Slice 94 of 144. CT image. Abdomen.

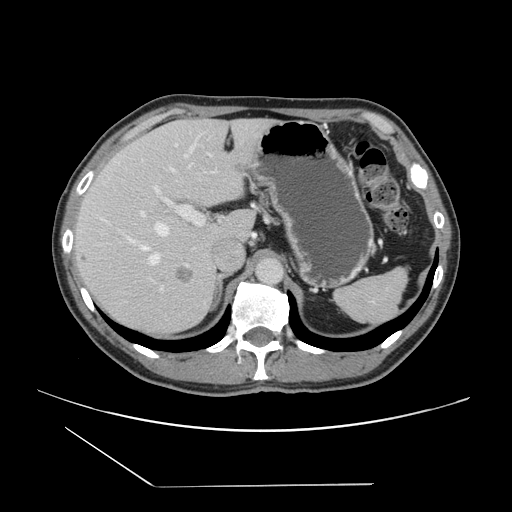 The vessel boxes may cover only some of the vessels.
Segmented structures:
• liver tumor: 175, 268, 193, 282
• hepatic vessel: 203, 170, 206, 172; 214, 169, 216, 171; 171, 168, 174, 170; 138, 245, 140, 248; 185, 135, 200, 157; 118, 229, 120, 231; 211, 171, 215, 172; 159, 255, 159, 258; 141, 159, 142, 160; 108, 223, 109, 224; 189, 164, 191, 166